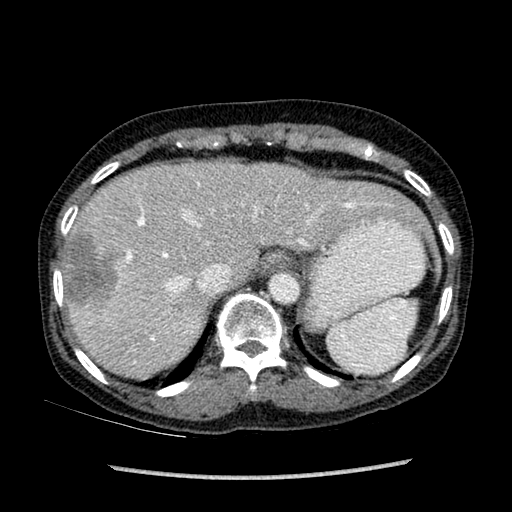
CT scan slice. Annotated regions:
* liver: [64,161,433,375]
* focal liver lesion: [61,233,121,310]